Abdomen, CT scan slice
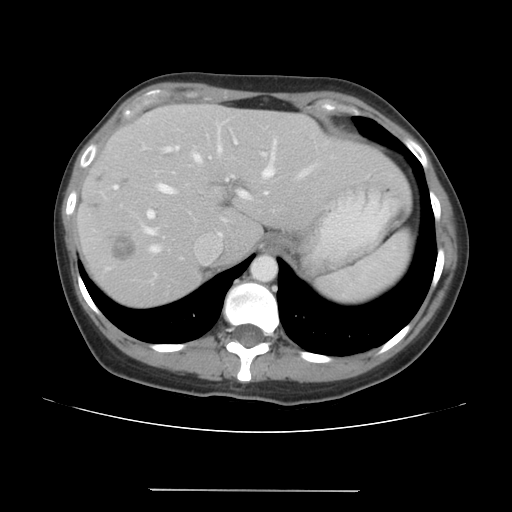 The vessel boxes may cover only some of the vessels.
The liver tumor is located at [111,237,134,258]. 8 hepatic vessel regions appear at [148,212,152,216], [241,193,248,197], [144,227,155,234], [298,166,312,177], [159,185,172,192], [262,164,274,178], [194,154,200,161], [272,153,273,161].